Slice 12/30. 34x51. MR.

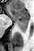
Posterior hippocampus: bounding box box(15, 21, 28, 33).
Anterior hippocampus: bounding box box(8, 7, 28, 21).